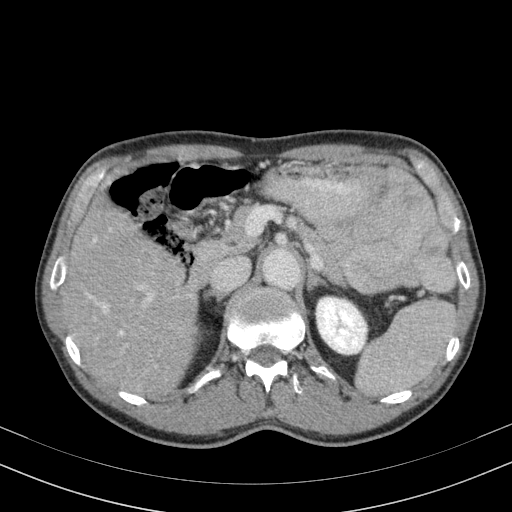
CT image

Kidney — bbox=[316, 298, 366, 353].
Liver — bbox=[63, 184, 199, 399].